Slice 94/155, Head
FLAIR MR image.
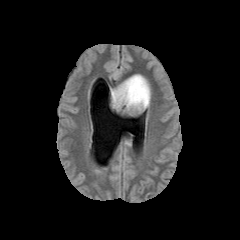
T1-weighted MR image.
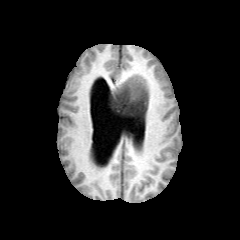
Post-contrast T1-weighted MRI.
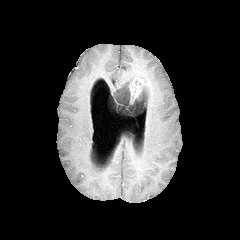
T2-weighted MR image.
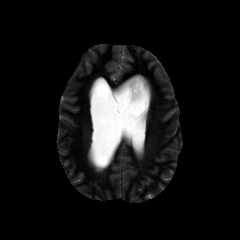
{"edema": [{"x1": 110, "y1": 73, "x2": 153, "y2": 109}], "non-enhancing_tumor_core": [{"x1": 109, "y1": 85, "x2": 147, "y2": 117}], "enhancing_tumor": [{"x1": 127, "y1": 76, "x2": 147, "y2": 104}]}